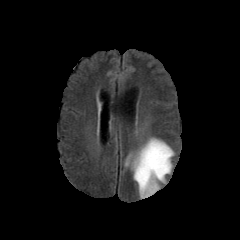
FLAIR MRI.
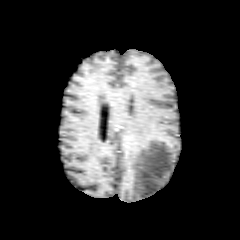
T1-weighted MR.
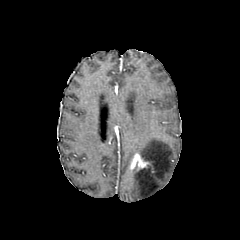
Post-contrast T1-weighted MR image.
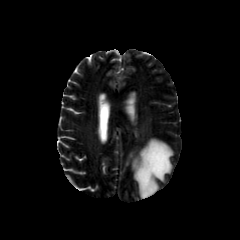
Same slice, T2-weighted MRI.
Head | 240x240
enhancing_tumor:
  - box=[131, 154, 149, 170]
edema:
  - box=[133, 137, 174, 198]